Slice 81/155, Brain
FLAIR MRI.
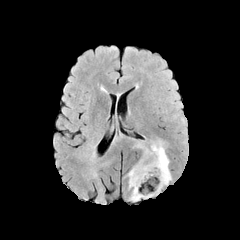
T1-weighted MR.
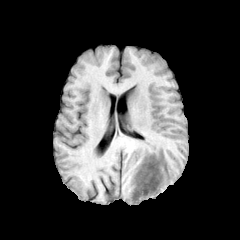
Post-contrast T1-weighted MR.
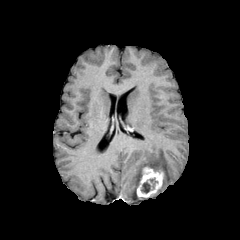
T2-weighted MR image.
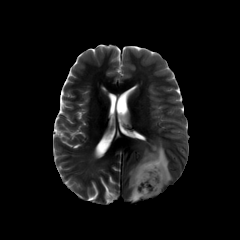
Enhancing tumor at 137 166 163 198.
Edema at 127 160 144 201, 145 142 172 195.
Non-enhancing tumor core at 140 183 151 192, 136 163 156 177.